Slice index 397; CT

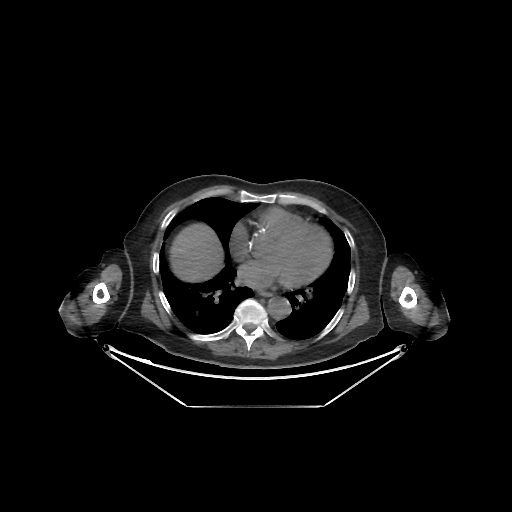

The liver appears at (left=171, top=225, right=219, bottom=280). 2 lung regions are located at (left=159, top=197, right=259, bottom=334), (left=275, top=214, right=350, bottom=340). 9 bone regions appear at (left=321, top=310, right=342, bottom=336), (left=159, top=292, right=169, bottom=312), (left=93, top=282, right=109, bottom=304), (left=348, top=272, right=354, bottom=292), (left=241, top=191, right=277, bottom=202), (left=162, top=212, right=174, bottom=227), (left=399, top=286, right=416, bottom=308), (left=153, top=253, right=158, bottom=272), (left=191, top=299, right=270, bottom=349).